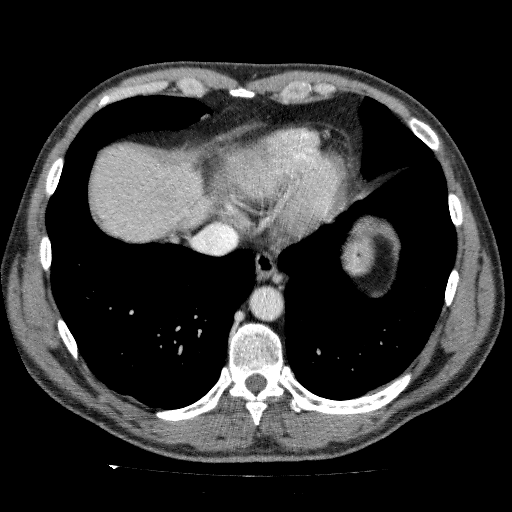
CT slice, 512x512 px, Abdomen
<segmentation>
  <liver>89 145 266 242</liver>
</segmentation>